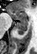

Hippocampus, Magnetic resonance
• anterior hippocampus: {"x1": 7, "y1": 10, "x2": 26, "y2": 19}
• posterior hippocampus: {"x1": 16, "y1": 20, "x2": 27, "y2": 34}